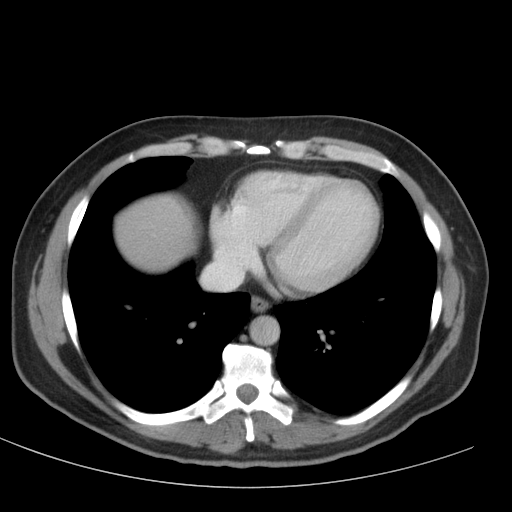

CT
Annotated regions:
• liver: [x1=117, y1=197, x2=191, y2=263]